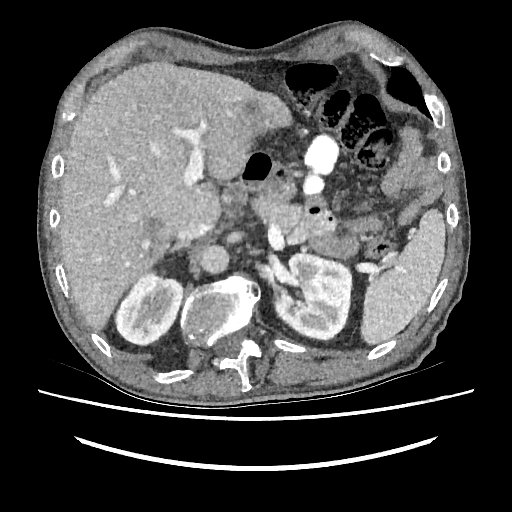

CT scan slice
The liver lies within [59,62,292,329]. 2 kidney regions are located at [273,253,351,339], [116,274,182,344]. 3 hepatic lesion regions are bounded by [246,102,255,113], [144,218,164,242], [248,121,265,139].